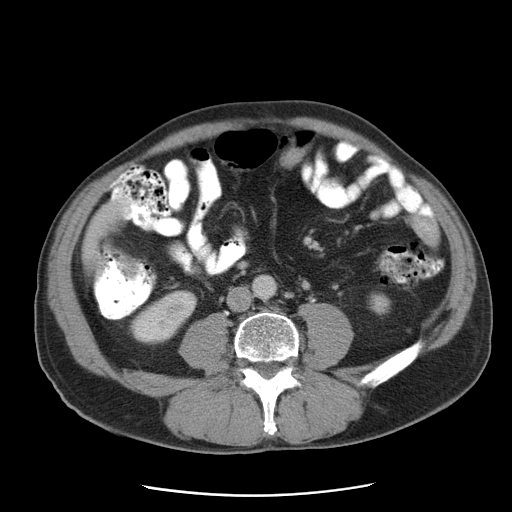

CT image
The colon tumor appears at l=116, t=254, r=138, b=279.